FLAIR MR.
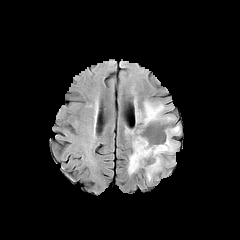
T1-weighted MR.
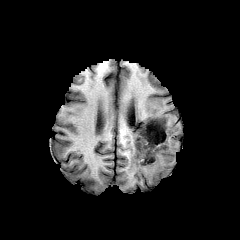
Post-contrast T1-weighted magnetic resonance.
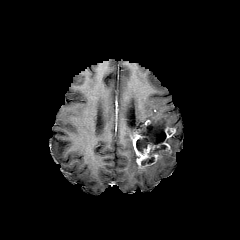
T2-weighted MR.
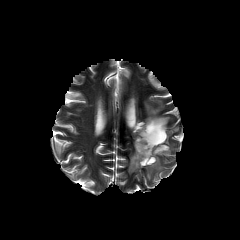
Head
2 edema regions appear at box(127, 138, 176, 179); box(136, 102, 172, 124). 2 non-enhancing tumor core regions are bounded by box(141, 147, 163, 165); box(132, 120, 171, 151). The enhancing tumor is at box(133, 134, 153, 165).